Image size 240x240; Brain
FLAIR magnetic resonance.
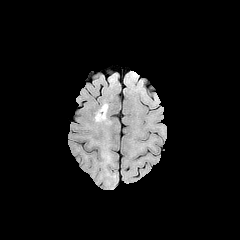
T1-weighted MR image.
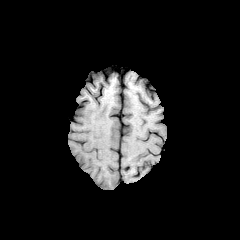
Post-contrast T1-weighted MR image.
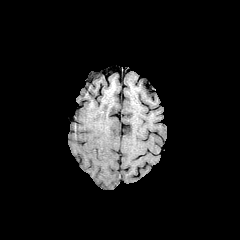
T2-weighted MRI.
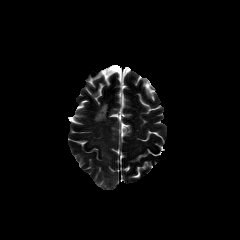
edema:
  - bbox(97, 105, 106, 120)